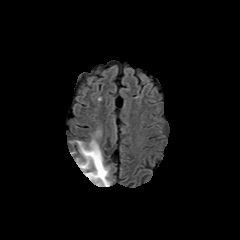
FLAIR MR.
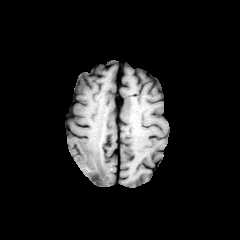
T1-weighted MR image of the same slice.
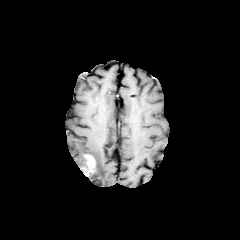
Post-contrast T1-weighted MRI.
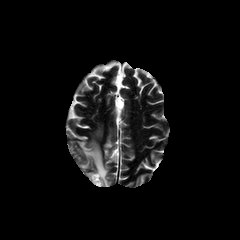
Same slice, T2-weighted MR image.
Head. 240x240.
The edema is located at <bbox>75, 140, 111, 185</bbox>. The non-enhancing tumor core is bounded by <bbox>89, 168, 99, 180</bbox>. The enhancing tumor is at <bbox>85, 154, 94, 175</bbox>.